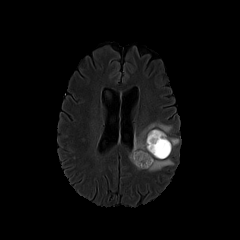
FLAIR magnetic resonance.
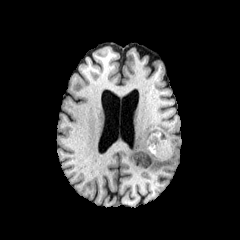
T1-weighted MR.
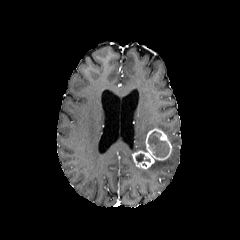
Same slice, post-contrast T1-weighted MRI.
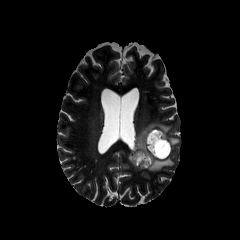
Same slice, T2-weighted MR.
240x240. Head.
3 edema regions are bounded by bbox(167, 136, 178, 147); bbox(148, 158, 173, 171); bbox(128, 121, 172, 166). 2 non-enhancing tumor core regions are located at bbox(135, 153, 144, 161); bbox(148, 131, 170, 158). The enhancing tumor is bounded by bbox(131, 127, 172, 169).